FLAIR MRI.
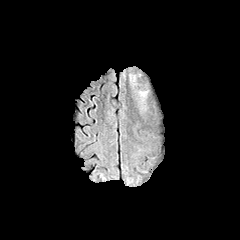
T1-weighted MR image.
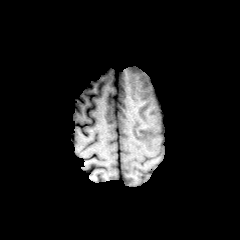
Post-contrast T1-weighted MRI.
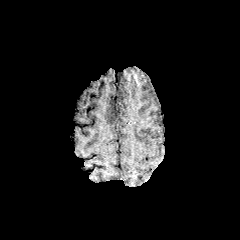
T2-weighted MR.
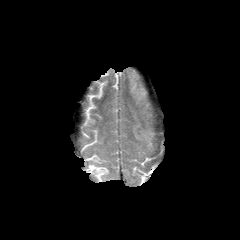
240x240 px
Edema = [x1=134, y1=89, x2=146, y2=102], [x1=128, y1=74, x2=137, y2=88].